Image size 240x240
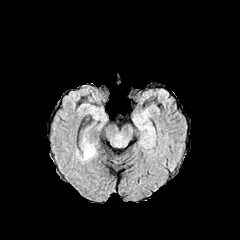
FLAIR MRI.
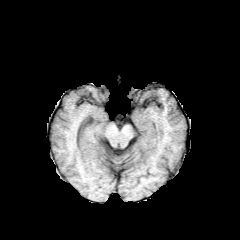
T1-weighted magnetic resonance of the same slice.
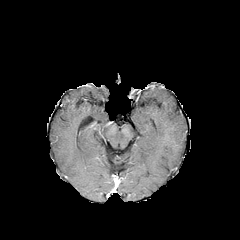
Post-contrast T1-weighted MR image.
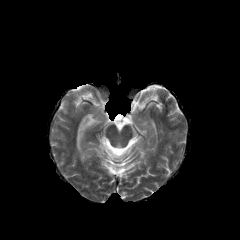
T2-weighted MRI of the same slice.
edema: 81:143:96:160